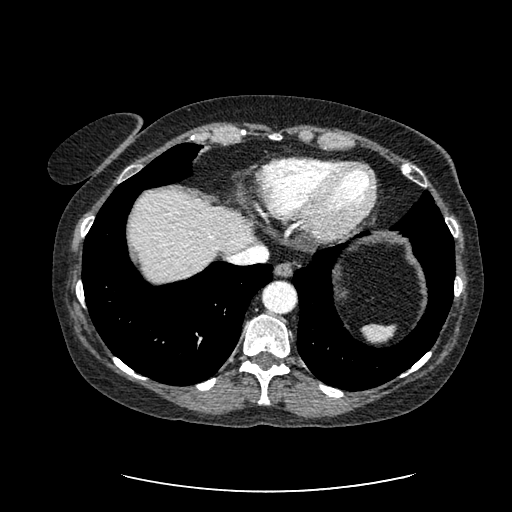 CT scan slice, Liver

liver: (x1=129, y1=191, x2=256, y2=282)